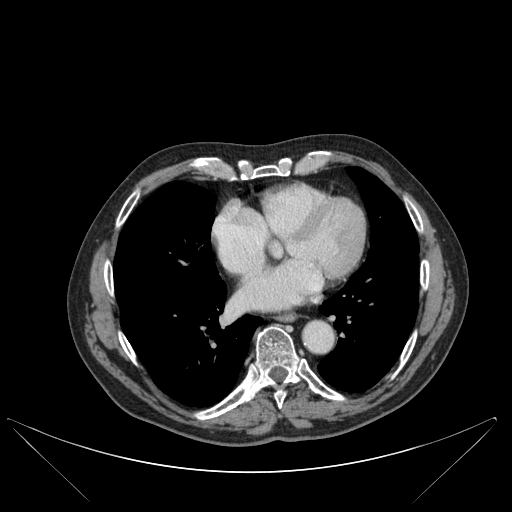 CT image | Chest | 512x512 px
lung: {"x1": 318, "y1": 167, "x2": 418, "y2": 392}, {"x1": 113, "y1": 181, "x2": 262, "y2": 405} | bone: {"x1": 118, "y1": 333, "x2": 135, "y2": 363}, {"x1": 195, "y1": 327, "x2": 343, "y2": 419}, {"x1": 241, "y1": 167, "x2": 288, "y2": 179}, {"x1": 420, "y1": 260, "x2": 429, "y2": 288}, {"x1": 117, "y1": 194, "x2": 137, "y2": 226}, {"x1": 399, "y1": 332, "x2": 416, "y2": 369}, {"x1": 406, "y1": 199, "x2": 422, "y2": 230}, {"x1": 104, "y1": 262, "x2": 113, "y2": 294}, {"x1": 192, "y1": 159, "x2": 217, "y2": 167}, {"x1": 308, "y1": 152, "x2": 328, "y2": 155}